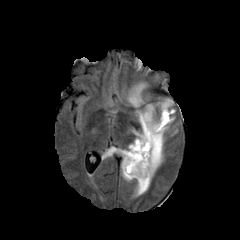
FLAIR MR.
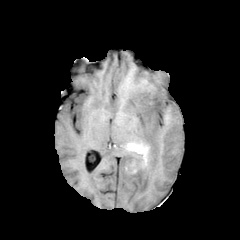
T1-weighted MR image.
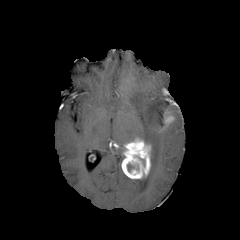
Same slice, post-contrast T1-weighted MR.
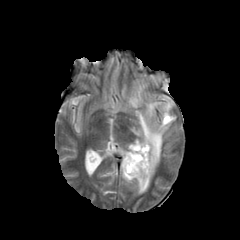
T2-weighted MR image.
Brain
Findings:
• enhancing tumor: {"x1": 122, "y1": 141, "x2": 149, "y2": 178}
• edema: {"x1": 129, "y1": 82, "x2": 174, "y2": 194}